512x512 px | Slice index 334 | CT scan slice
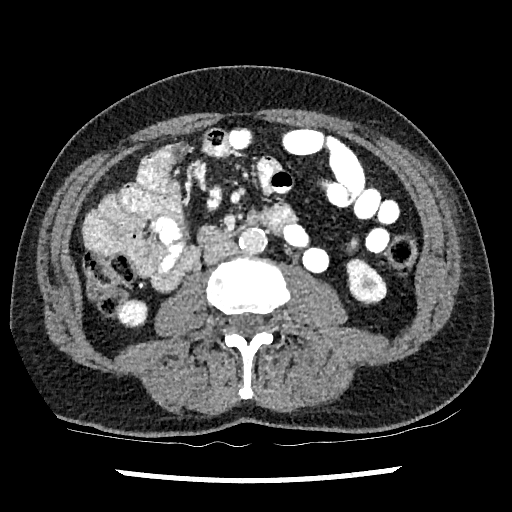
kidney: rect(120, 302, 145, 324); rect(348, 261, 385, 300)